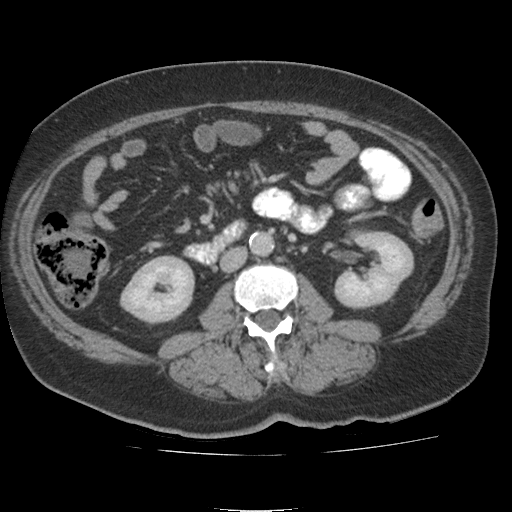
CT slice.

2 kidney regions are located at (338, 232, 410, 305), (122, 257, 194, 320).